FLAIR magnetic resonance.
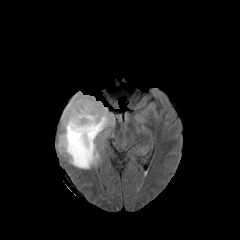
T1-weighted magnetic resonance.
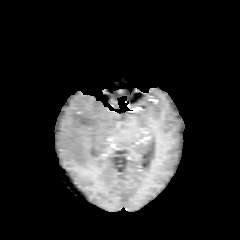
Post-contrast T1-weighted MR image.
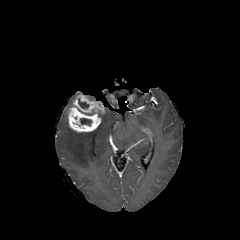
T2-weighted MR image.
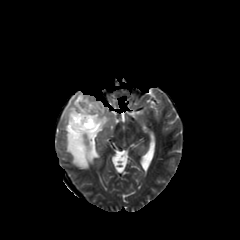
• non-enhancing tumor core: <bbox>78, 100, 88, 107</bbox>, <bbox>80, 118, 92, 126</bbox>
• enhancing tumor: <bbox>64, 91, 105, 132</bbox>
• edema: <bbox>58, 107, 114, 168</bbox>